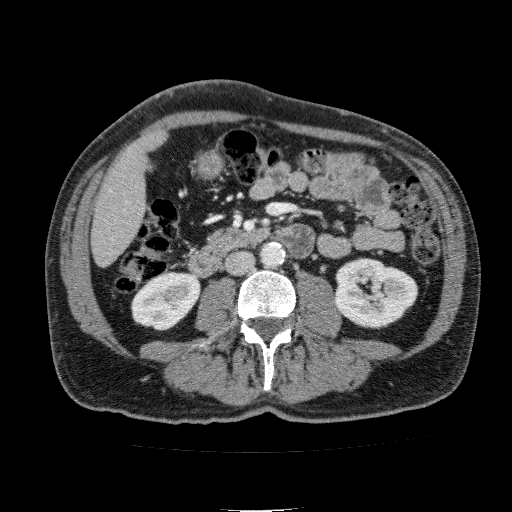

CT image
• kidney: region(132, 273, 199, 329); region(335, 259, 416, 326)
• liver: region(91, 129, 168, 268)